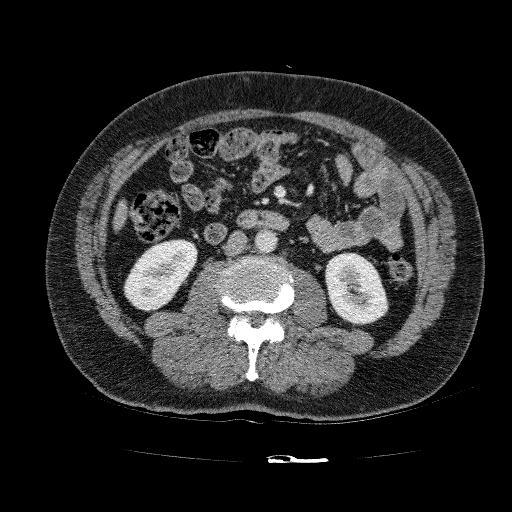 Abdomen. CT.

<segmentation>
  <liver>left=113, top=200, right=127, bottom=232</liver>
  <kidney>left=125, top=240, right=196, bottom=309; left=326, top=253, right=387, bottom=323</kidney>
</segmentation>